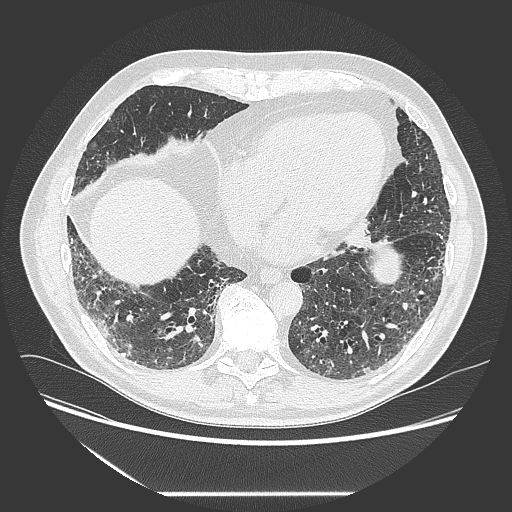 512x512 px; Chest; CT scan slice
Lung tumor: bounding box box(323, 217, 393, 261).